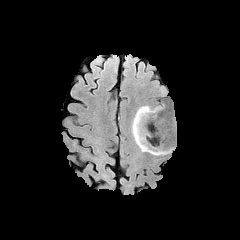
FLAIR MR image.
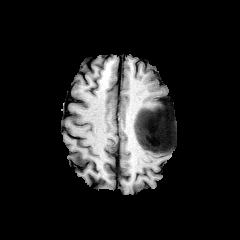
T1-weighted MR image.
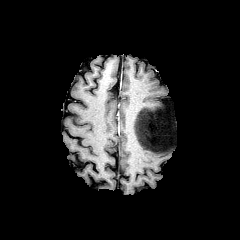
Post-contrast T1-weighted MR.
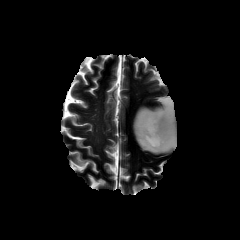
T2-weighted magnetic resonance of the same slice.
240x240 px
{
  "edema": [
    "box(140, 104, 163, 109)",
    "box(132, 119, 174, 156)"
  ],
  "non-enhancing_tumor_core": [
    "box(134, 108, 172, 151)"
  ]
}